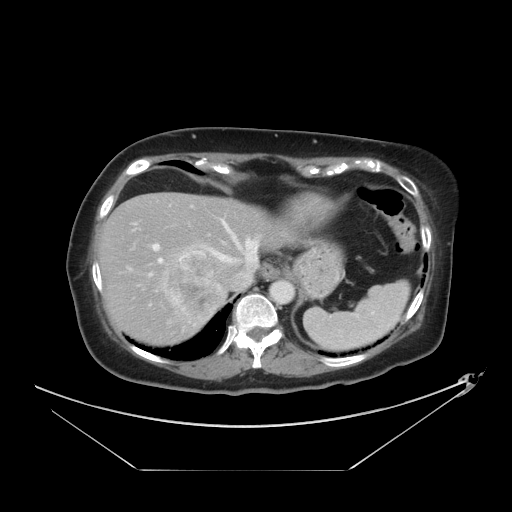

CT scan slice; Image size 512x512
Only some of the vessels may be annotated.
5 hepatic vessel regions are located at (158,258,162,262), (153,244,159,250), (212,251,241,263), (222,220,257,285), (149,273,151,275). The liver tumor lies within (160,247,226,327).